FLAIR MRI.
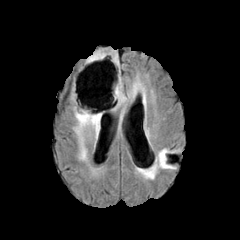
T1-weighted MRI.
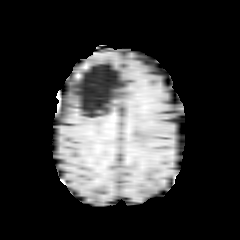
Post-contrast T1-weighted magnetic resonance.
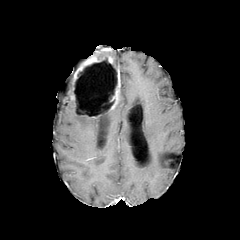
T2-weighted MRI.
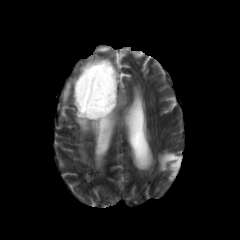
240x240
Edema at x1=113, y1=74, x2=145, y2=124; x1=72, y1=100, x2=101, y2=161; x1=108, y1=51, x2=122, y2=67; x1=158, y1=150, x2=175, y2=171.
Non-enhancing tumor core at x1=74, y1=78, x2=117, y2=118.
Enhancing tumor at x1=114, y1=72, x2=120, y2=100; x1=84, y1=49, x2=110, y2=64.